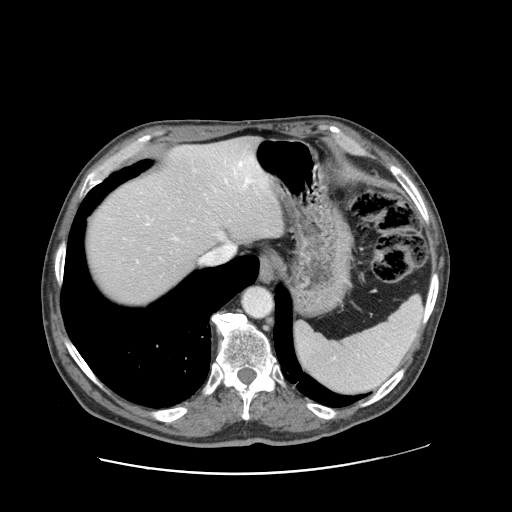
CT slice

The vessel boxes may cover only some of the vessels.
Hepatic vessel: bounding box 147,223,148,224; 233,161,244,173; 225,179,226,182; 245,174,253,185.